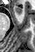

Medial temporal lobe | MRI slice
{
  "anterior_hippocampus": [
    {"x1": 15, "y1": 5, "x2": 21, "y2": 14}
  ]
}